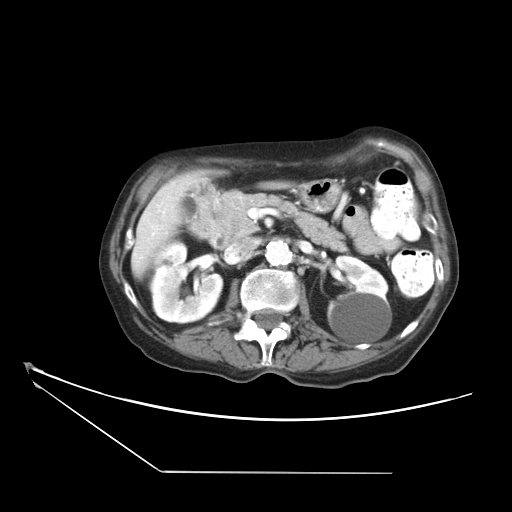
CT slice
pancreas: [205,190,352,254]